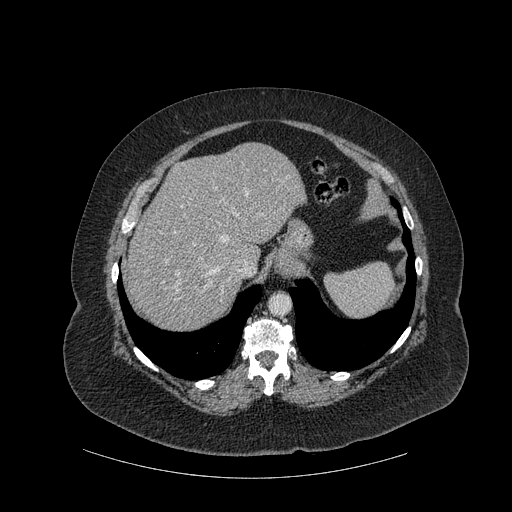

CT slice

• lung: 290, 198, 415, 370; 117, 279, 261, 379
• bone: 242, 319, 295, 395; 403, 208, 413, 224; 415, 257, 422, 274; 111, 263, 118, 282; 134, 347, 157, 370; 391, 327, 410, 352; 195, 380, 213, 389; 331, 372, 349, 380
• liver: 128, 142, 306, 331